Liver | Computed tomography
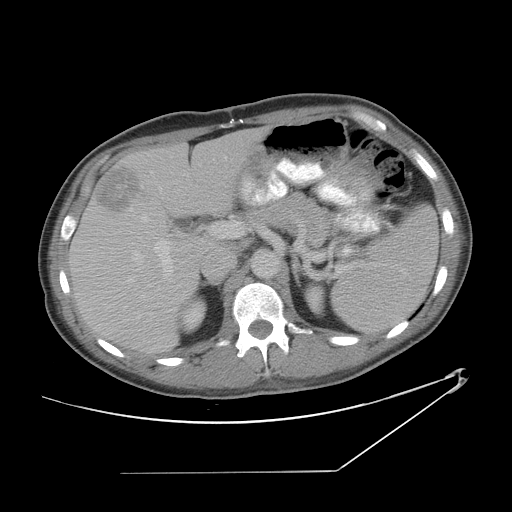 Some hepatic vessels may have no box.
The liver tumor is located at box=[95, 162, 144, 214]. 8 hepatic vessel regions are bounded by box=[128, 277, 133, 281]; box=[151, 313, 152, 314]; box=[155, 181, 162, 192]; box=[154, 241, 171, 278]; box=[150, 171, 153, 173]; box=[141, 215, 147, 221]; box=[133, 251, 142, 263]; box=[225, 157, 226, 159].